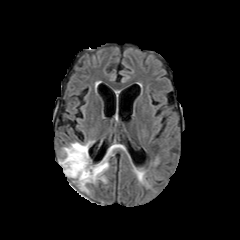
FLAIR MRI.
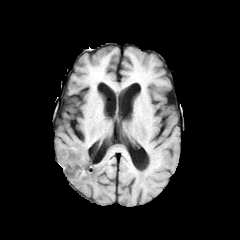
T1-weighted MR of the same slice.
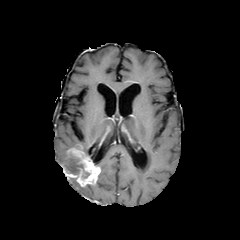
Post-contrast T1-weighted magnetic resonance.
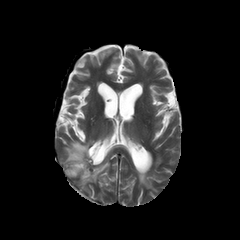
T2-weighted MRI of the same slice.
Brain.
<segmentation>
  <non-enhancing_tumor_core>bbox(63, 154, 83, 174)</non-enhancing_tumor_core>
  <enhancing_tumor>bbox(64, 149, 100, 185)</enhancing_tumor>
  <edema>bbox(61, 141, 89, 170); bbox(98, 158, 108, 180); bbox(133, 167, 149, 187)</edema>
</segmentation>